CT slice, Slice 66/110, Field of view 410x410 mm

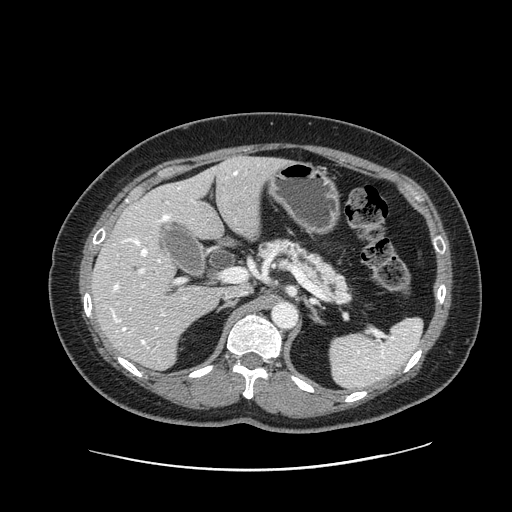

The pancreas is located at 259:240:349:302.